CT image

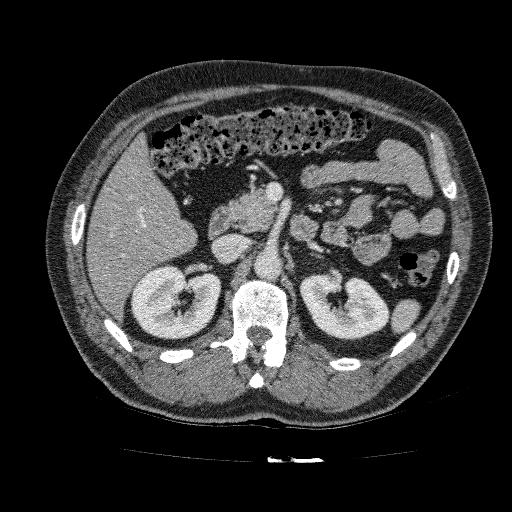
- liver: (86, 134, 197, 320)
- kidney: (301, 276, 388, 338), (132, 267, 220, 337)